CT slice. 512x512. 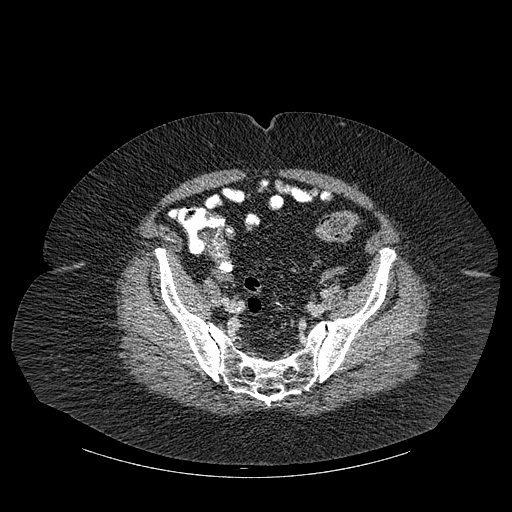 2 bone regions are bounded by left=223, top=189, right=240, bottom=200; left=155, top=248, right=395, bottom=405.